FLAIR MR.
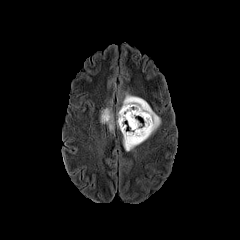
T1-weighted MRI.
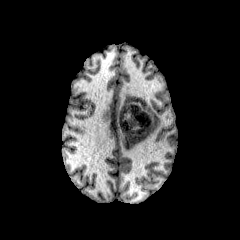
Post-contrast T1-weighted magnetic resonance.
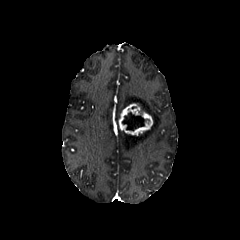
T2-weighted MRI.
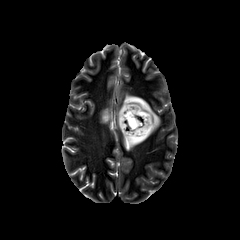
Image size 240x240 | Head
2 edema regions appear at x1=118 y1=92 x2=161 y2=151, x1=100 y1=107 x2=111 y2=131. The non-enhancing tumor core is bounded by x1=121 y1=112 x2=145 y2=130. The enhancing tumor is located at x1=118 y1=103 x2=153 y2=135.